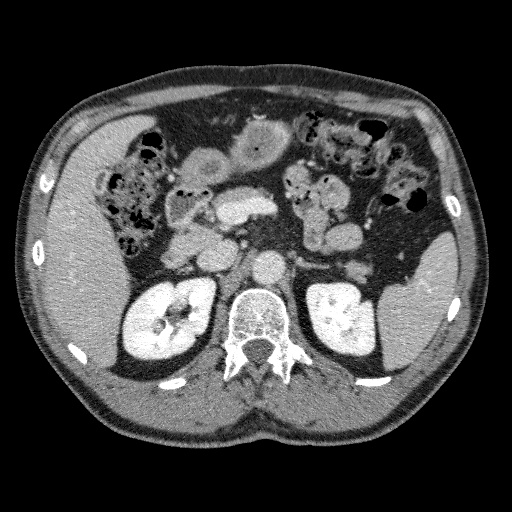

CT slice.
{
  "liver": [
    {"x1": 170, "y1": 231, "x2": 222, "y2": 254},
    {"x1": 44, "y1": 116, "x2": 154, "y2": 365}
  ],
  "kidney": [
    {"x1": 307, "y1": 283, "x2": 374, "y2": 354},
    {"x1": 123, "y1": 278, "x2": 214, "y2": 358}
  ]
}